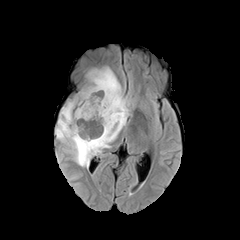
FLAIR magnetic resonance.
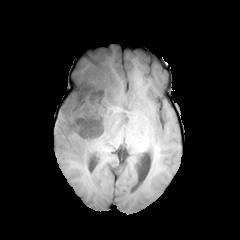
T1-weighted MR image.
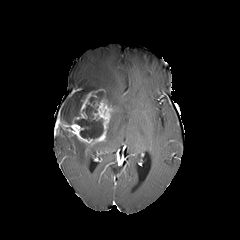
Post-contrast T1-weighted MR image of the same slice.
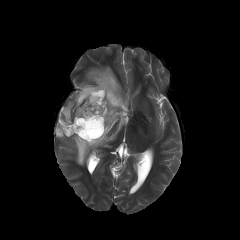
T2-weighted MR of the same slice.
240x240 px, Brain
non-enhancing_tumor_core:
  - x1=73 y1=104 x2=103 y2=138
  - x1=78 y1=87 x2=113 y2=115
enhancing_tumor:
  - x1=55 y1=89 x2=111 y2=143
edema:
  - x1=60 y1=92 x2=79 y2=121
  - x1=56 y1=67 x2=129 y2=168